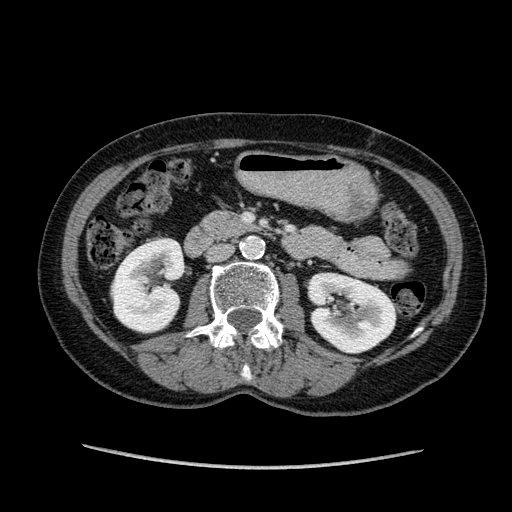

CT scan slice | Abdomen | 512x512

2 kidney regions are located at (309,273,395,352), (111,239,183,331).